Slice 56/155.
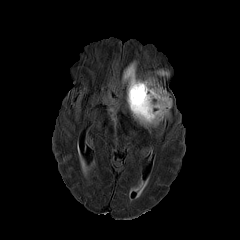
FLAIR magnetic resonance.
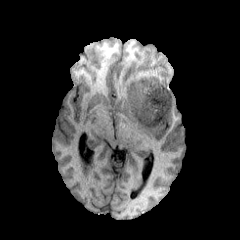
T1-weighted MRI.
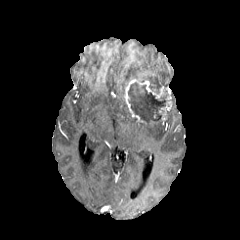
Post-contrast T1-weighted magnetic resonance.
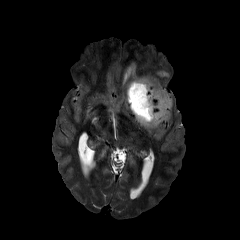
T2-weighted magnetic resonance.
4 edema regions are located at box(144, 125, 159, 133); box(157, 69, 169, 77); box(141, 74, 161, 88); box(121, 60, 139, 86). The non-enhancing tumor core lies within box(127, 82, 170, 122). The enhancing tumor lies within box(124, 78, 171, 125).